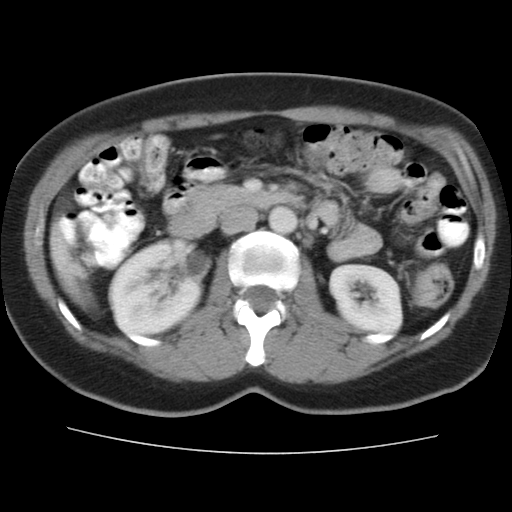

CT image
Colon tumor at [414,264,450,305].